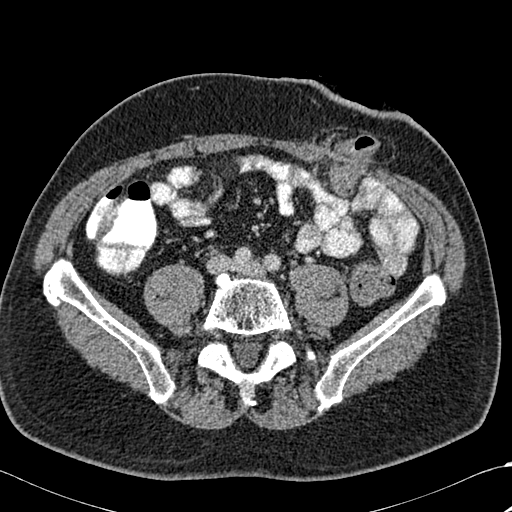
Image size 512x512. CT slice.
Bone: (x1=315, y1=275, x2=445, y2=410), (x1=44, y1=259, x2=174, y2=403), (x1=198, y1=273, x2=295, y2=404).